Slice index 297 | CT

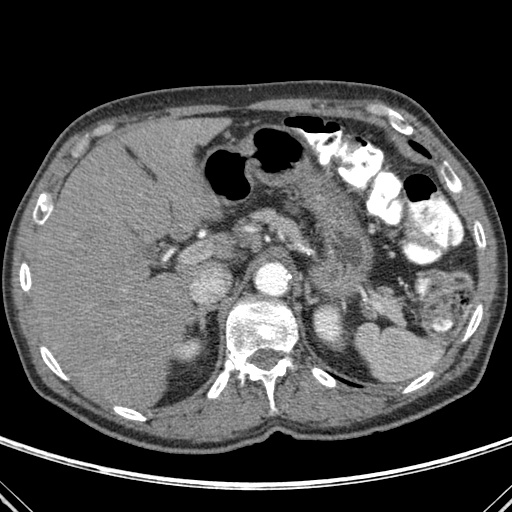

<segmentation>
  <liver>left=32, top=117, right=231, bottom=410; left=218, top=232, right=232, bottom=257</liver>
  <kidney>left=324, top=309, right=337, bottom=321; left=315, top=316, right=339, bottom=340; left=181, top=344, right=196, bottom=356</kidney>
  <bone>left=207, top=296, right=298, bottom=411; left=403, top=371, right=434, bottom=392; left=19, top=263, right=31, bottom=291; left=33, top=194, right=51, bottom=224; left=444, top=162, right=461, bottom=192; left=40, top=346, right=67, bottom=379; left=113, top=407, right=145, bottom=420; left=312, top=368, right=335, bottom=387; left=474, top=221, right=485, bottom=248; left=463, top=304, right=482, bottom=340</bone>
  <lung>left=410, top=141, right=429, bottom=157</lung>
</segmentation>